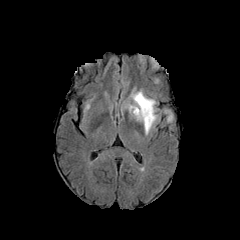
FLAIR MRI.
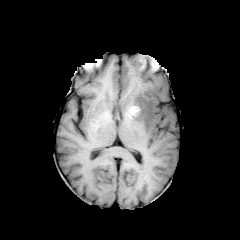
T1-weighted MRI of the same slice.
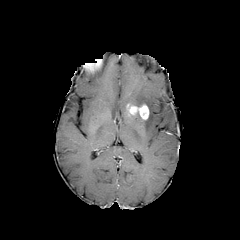
Post-contrast T1-weighted MRI.
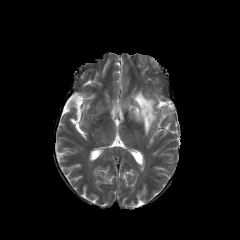
T2-weighted MRI of the same slice.
Head
Edema = left=131, top=91, right=156, bottom=134.
Enhancing tumor = left=126, top=103, right=149, bottom=120.